Slice index 94.
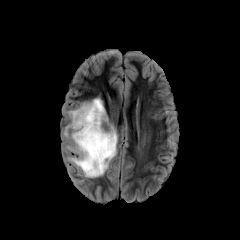
FLAIR magnetic resonance.
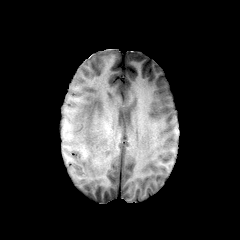
T1-weighted MR image of the same slice.
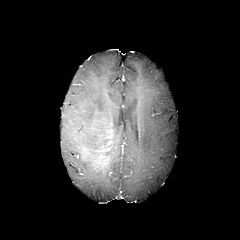
Same slice, post-contrast T1-weighted magnetic resonance.
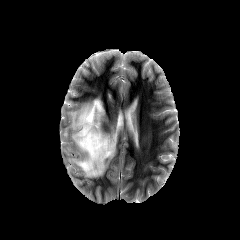
T2-weighted MR image.
<segmentation>
  <edema>[x1=65, y1=98, x2=118, y2=177]</edema>
</segmentation>